Brain | Slice 93/155
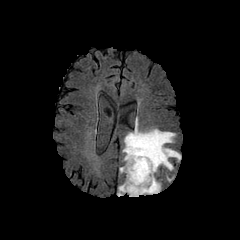
FLAIR MRI.
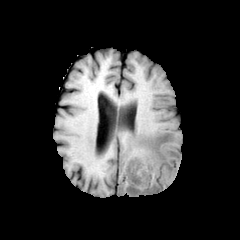
T1-weighted magnetic resonance.
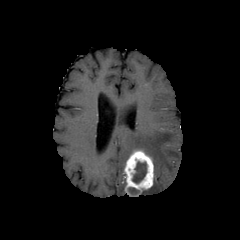
Post-contrast T1-weighted magnetic resonance.
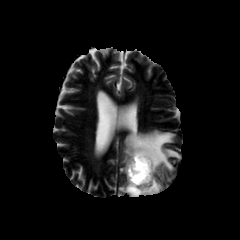
Same slice, T2-weighted MR.
non-enhancing tumor core: x1=133, y1=162, x2=146, y2=182 | enhancing tumor: x1=123, y1=148, x2=154, y2=196 | edema: x1=141, y1=177, x2=161, y2=194; x1=122, y1=117, x2=181, y2=176; x1=117, y1=182, x2=125, y2=196